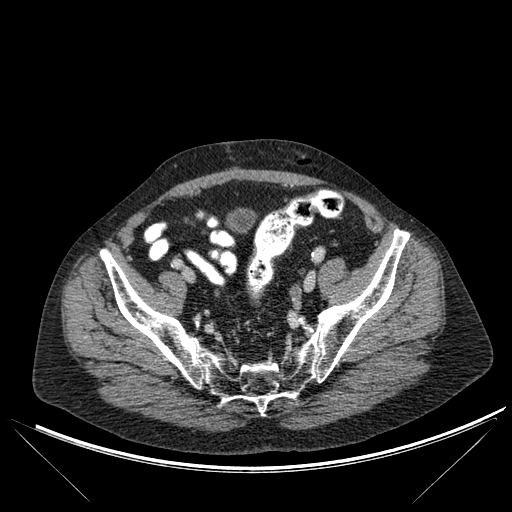
Computed tomography | 512x512
<segmentation>
  <bone>x1=100, y1=229, x2=409, y2=414</bone>
</segmentation>